FLAIR magnetic resonance.
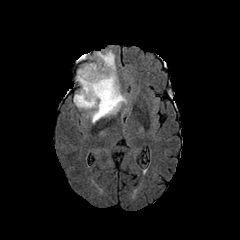
T1-weighted MR image.
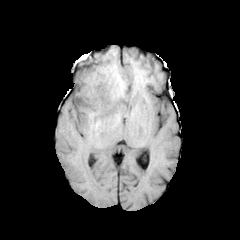
Post-contrast T1-weighted magnetic resonance.
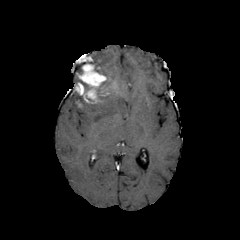
T2-weighted MRI.
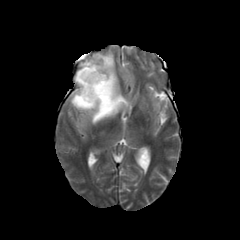
Enhancing tumor at x1=75 y1=57 x2=117 y2=104.
Edema at x1=73 y1=51 x2=127 y2=123.